Head
FLAIR MR image.
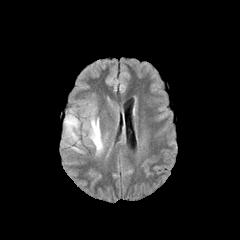
T1-weighted MR.
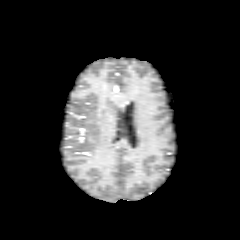
Post-contrast T1-weighted magnetic resonance.
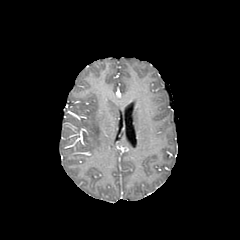
T2-weighted MR.
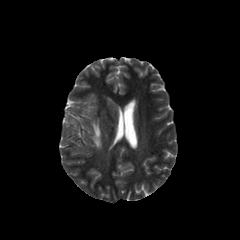
Edema = rect(65, 117, 77, 130); rect(91, 119, 102, 149).